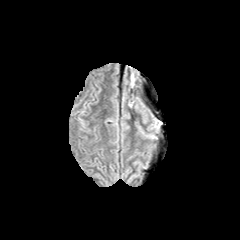
FLAIR MR image.
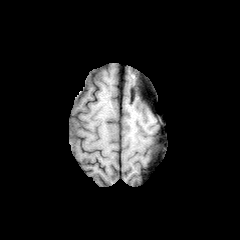
Same slice, T1-weighted MR.
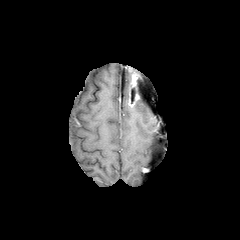
Post-contrast T1-weighted MR image.
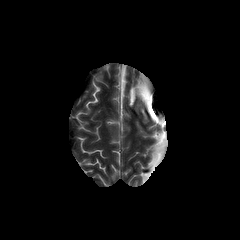
T2-weighted magnetic resonance of the same slice.
Image size 240x240
4 edema regions are located at 134,99,148,121; 140,130,157,139; 130,88,137,97; 148,109,160,129.